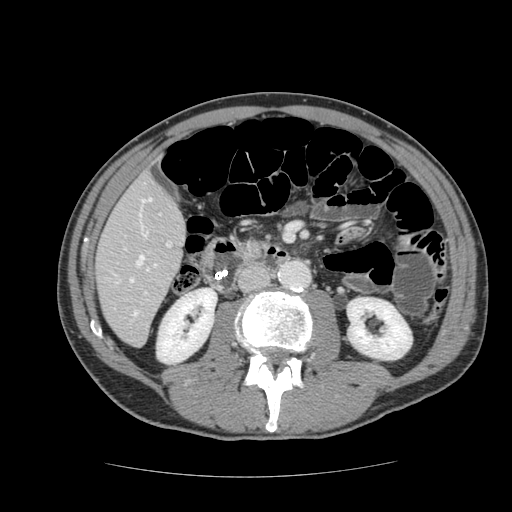
Abdomen, 512x512, CT
<segmentation>
  <pancreas>[238,236,268,263]</pancreas>
</segmentation>